Magnetic resonance. 35x51 px. 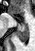

{"anterior_hippocampus": ["box(12, 15, 13, 17)"], "posterior_hippocampus": ["box(16, 23, 29, 41)"]}